FLAIR MR.
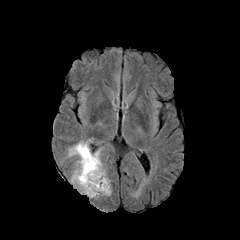
T1-weighted magnetic resonance.
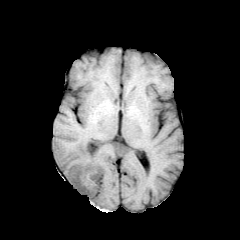
Post-contrast T1-weighted MRI.
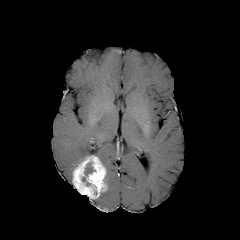
T2-weighted MRI.
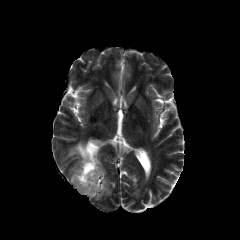
Brain. 240x240.
<segmentation>
  <edema>(67,140,89,165), (102,178,111,195)</edema>
  <enhancing_tumor>(72,155,107,198)</enhancing_tumor>
  <non-enhancing_tumor_core>(85,163,92,174)</non-enhancing_tumor_core>
</segmentation>